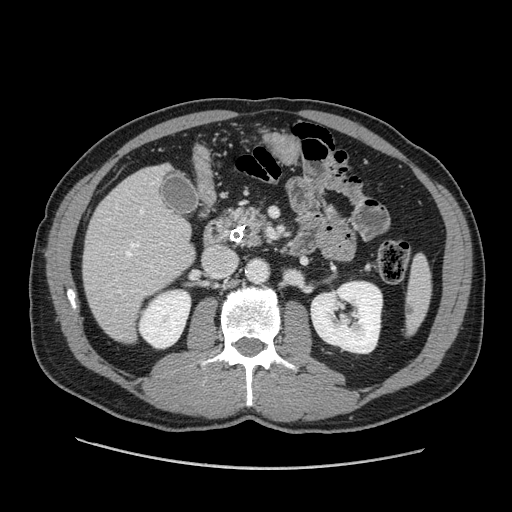 Computed tomography
The pancreas lies within left=224, top=206, right=268, bottom=250.